Head. Slice index 115.
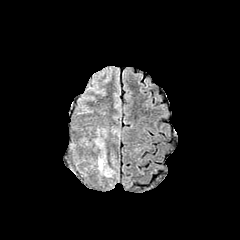
FLAIR magnetic resonance.
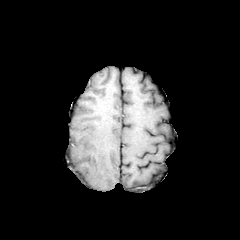
T1-weighted MRI.
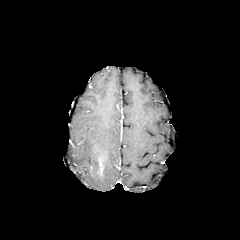
Post-contrast T1-weighted MR image.
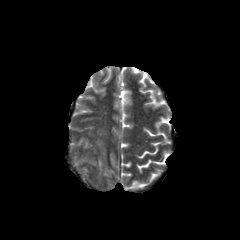
T2-weighted MR image.
• edema: left=97, top=155, right=103, bottom=169; left=99, top=166, right=110, bottom=176